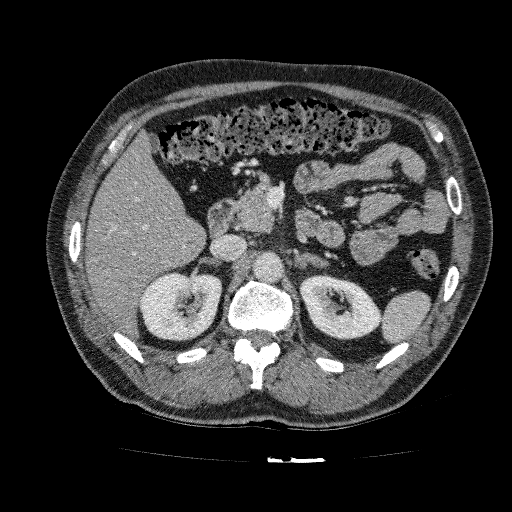
CT image. Liver.

2 kidney regions appear at 300, 276, 381, 338; 140, 273, 221, 339. The liver is bounded by 85, 128, 206, 338.